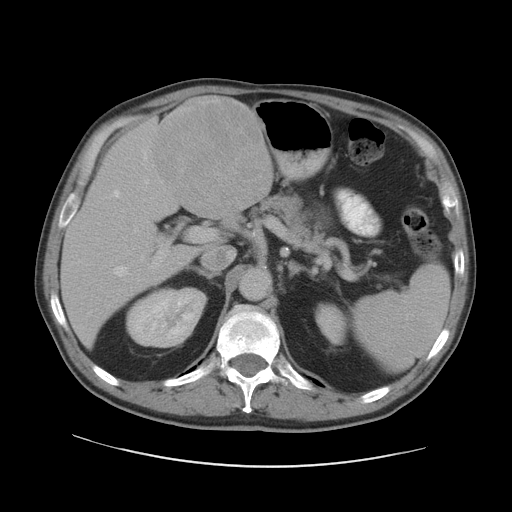 512x512. Liver. CT scan slice. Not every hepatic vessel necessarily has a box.
liver_tumor:
  - 152, 96, 272, 218
hepatic_vessel:
  - 166, 209, 167, 211
  - 145, 243, 147, 245
  - 194, 228, 205, 241
  - 142, 148, 146, 160
  - 134, 227, 138, 231
  - 150, 245, 167, 272
  - 138, 246, 139, 247
  - 124, 237, 125, 239
  - 114, 266, 127, 275
  - 114, 190, 119, 196
  - 122, 210, 124, 211
  - 145, 180, 148, 183
  - 144, 188, 146, 189